Field of view 360 mm wide, 2.50 mm slice spacing | CT image
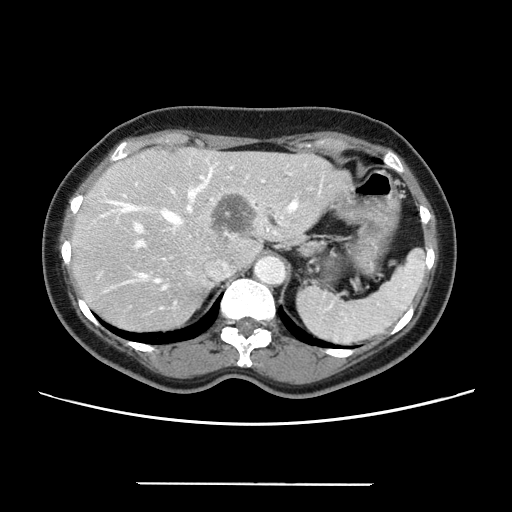 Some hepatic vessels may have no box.
Liver tumor at <bbox>214, 195, 254, 232</bbox>.
Hepatic vessel at <bbox>140, 273, 145, 277</bbox>, <bbox>162, 211, 180, 223</bbox>, <bbox>188, 205, 190, 210</bbox>, <bbox>136, 241, 144, 246</bbox>, <bbox>288, 202, 297, 209</bbox>, <bbox>112, 202, 135, 210</bbox>, <bbox>189, 179, 207, 197</bbox>, <bbox>135, 225, 141, 231</bbox>, <bbox>155, 279, 158, 281</bbox>.